Magnetic resonance. Hippocampus. Slice 16 of 40. Image size 33x44. 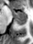
Anterior hippocampus = (x1=11, y1=10, x2=26, y2=17).
Posterior hippocampus = (x1=15, y1=18, x2=26, y2=25).